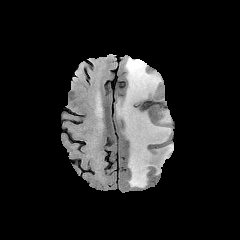
FLAIR magnetic resonance.
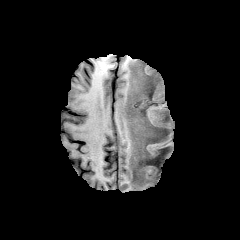
T1-weighted magnetic resonance.
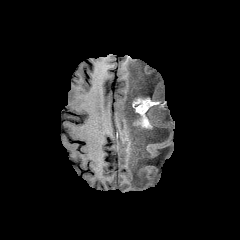
Same slice, post-contrast T1-weighted MR.
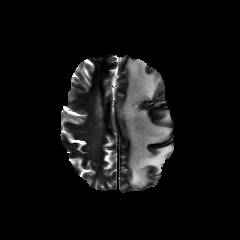
T2-weighted magnetic resonance of the same slice.
Brain
<segmentation>
  <enhancing_tumor>region(132, 98, 151, 128)</enhancing_tumor>
  <edema>region(120, 58, 172, 187)</edema>
  <non-enhancing_tumor_core>region(130, 84, 161, 139)</non-enhancing_tumor_core>
</segmentation>